Field of view 383x383 mm. CT scan slice. 512x512 px. 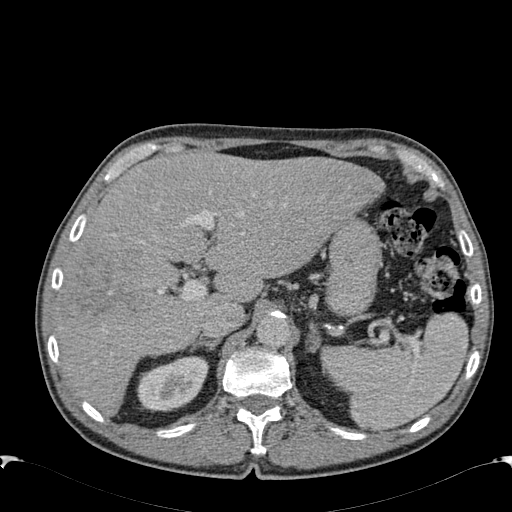 Findings:
• liver: box=[55, 153, 383, 415]
• kidney: box=[138, 357, 207, 410]
• hepatic lesion: box=[60, 250, 140, 322]